Slice index 82, Head
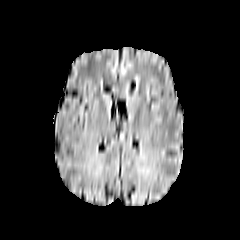
FLAIR magnetic resonance.
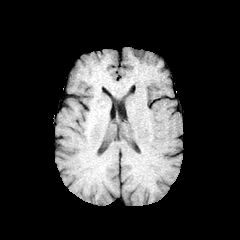
Same slice, T1-weighted MRI.
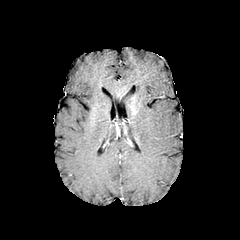
Post-contrast T1-weighted magnetic resonance of the same slice.
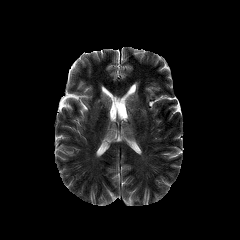
T2-weighted MR.
The edema appears at box(123, 91, 137, 111).